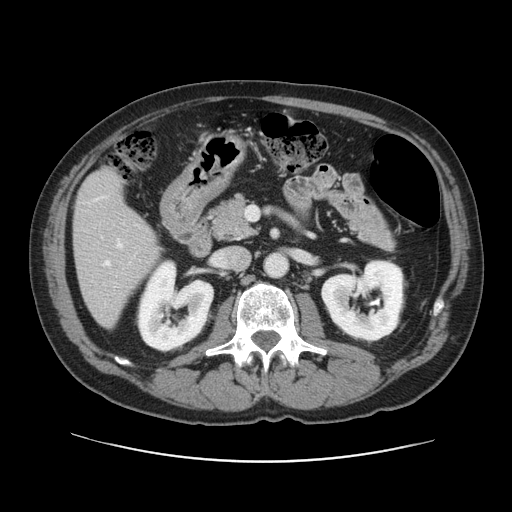
CT image

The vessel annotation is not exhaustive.
Hepatic vessel — x1=105, y1=261, x2=109, y2=264; x1=95, y1=198, x2=99, y2=200; x1=117, y1=240, x2=121, y2=247.